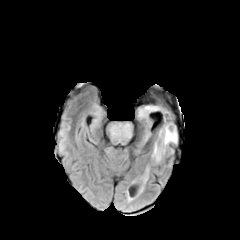
FLAIR magnetic resonance.
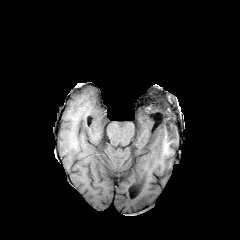
T1-weighted magnetic resonance.
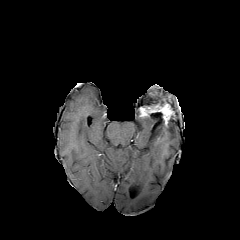
Post-contrast T1-weighted MR image of the same slice.
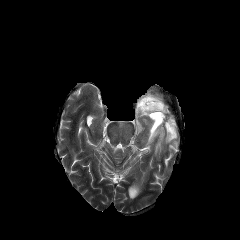
T2-weighted magnetic resonance of the same slice.
2 edema regions are bounded by 151:120:177:161, 125:128:131:137. 2 non-enhancing tumor core regions appear at 160:118:171:133, 144:100:168:106. The enhancing tumor lies within 138:102:171:127.